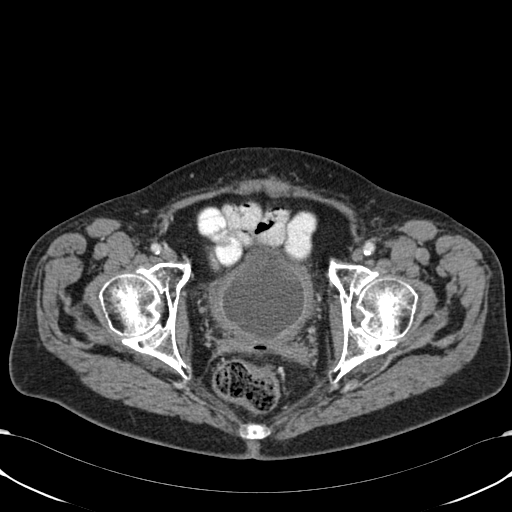

Lower abdomen. CT scan slice. Image size 512x512. The urinary bladder is located at 223 251 303 337.